Abdomen. CT scan slice. 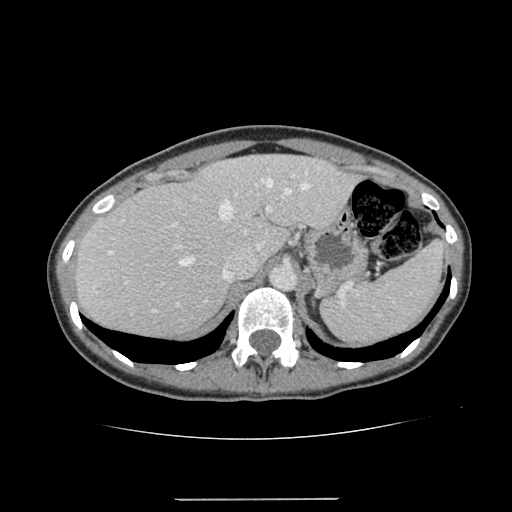 - liver: 78,154,362,339